Hippocampus; Image width 38 mm; MR; Image size 38x50

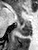 Segmented structures:
• posterior hippocampus: 15:21:30:36